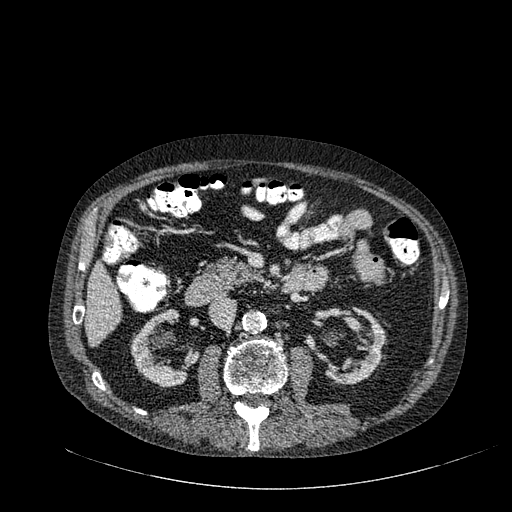

CT scan slice
3 kidney regions are located at 131, 309, 196, 386; 190, 317, 198, 326; 317, 307, 386, 384. The liver lies within 86, 261, 120, 346.